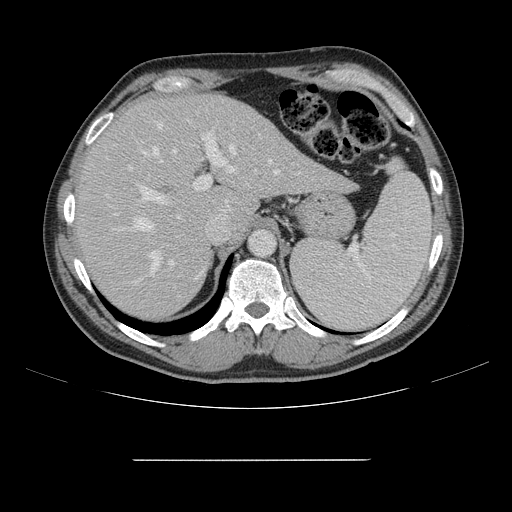

CT image. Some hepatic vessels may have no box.
15 hepatic vessel regions are located at 202, 134, 234, 172; 114, 218, 153, 230; 114, 214, 117, 214; 134, 278, 142, 282; 274, 170, 279, 173; 193, 176, 211, 189; 138, 185, 164, 203; 149, 251, 160, 275; 107, 194, 108, 195; 269, 159, 271, 162; 128, 166, 131, 169; 198, 158, 201, 160; 138, 201, 139, 202; 230, 145, 235, 154; 169, 260, 173, 264.